Brain, Field of view 240 mm wide, 1.00 mm slice spacing, Slice 60 of 155
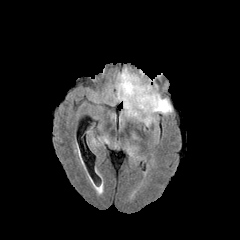
FLAIR MR image.
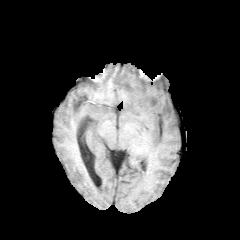
Same slice, T1-weighted MR.
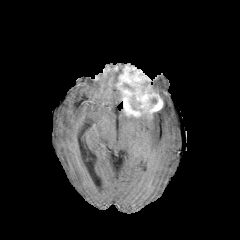
Post-contrast T1-weighted MR.
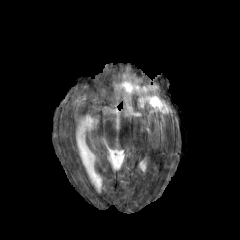
T2-weighted MR image.
edema:
  - left=108, top=70, right=123, bottom=105
  - left=119, top=98, right=172, bottom=131
  - left=99, top=136, right=109, bottom=144
  - left=151, top=79, right=159, bottom=93
enhancing_tumor:
  - left=115, top=63, right=162, bottom=117
non-enhancing_tumor_core:
  - left=149, top=97, right=157, bottom=104
  - left=131, top=98, right=143, bottom=112